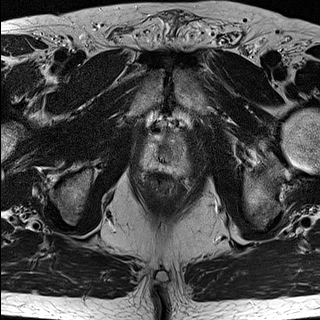
T2-weighted MR.
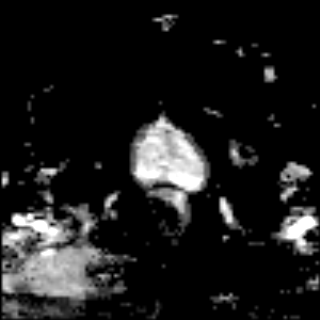
ADC magnetic resonance.
Image size 320x320, Prostate
{
  "prostate_peripheral_zone": [
    "<bbox>137, 138, 197, 179</bbox>"
  ],
  "prostate_transition_zone": [
    "<bbox>156, 137, 177, 163</bbox>"
  ]
}